512x512 px; Computed tomography

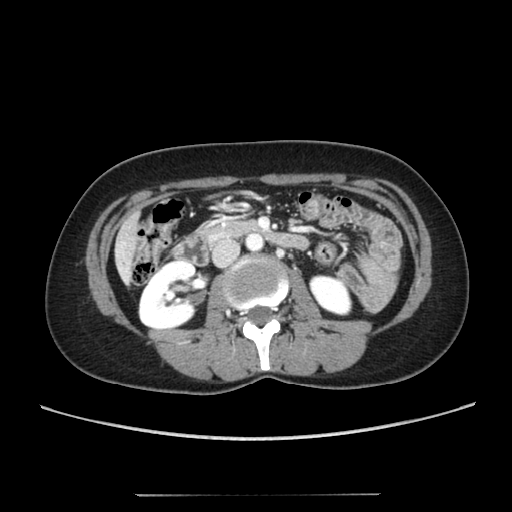
Kidney at 311, 277, 349, 313; 140, 261, 194, 328.
Liver at 113, 210, 140, 286.